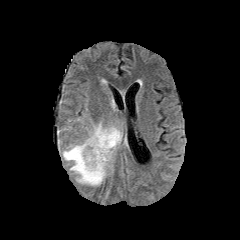
FLAIR MR image.
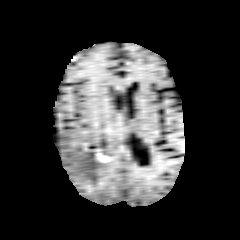
Same slice, T1-weighted MRI.
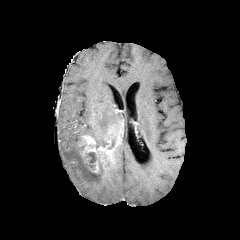
Post-contrast T1-weighted MRI.
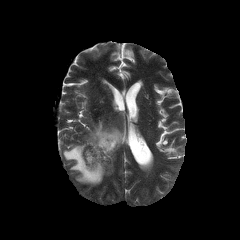
Same slice, T2-weighted MRI.
enhancing tumor: (left=85, top=132, right=121, bottom=157) | non-enhancing tumor core: (left=97, top=151, right=105, bottom=161), (left=106, top=131, right=115, bottom=149) | edema: (left=62, top=139, right=112, bottom=186), (left=85, top=122, right=122, bottom=145)